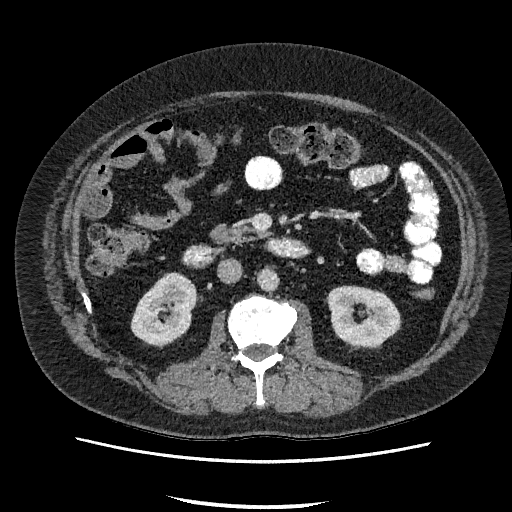 512x512 | CT scan slice

kidney:
  - bbox(329, 287, 399, 345)
  - bbox(132, 275, 195, 343)